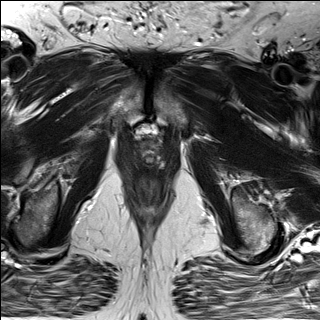
T2-weighted MRI.
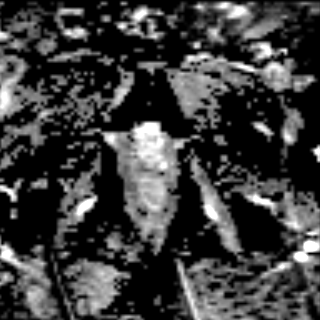
ADC MR.
Prostate
The prostate transition zone appears at (left=134, top=141, right=161, bottom=164).